Head
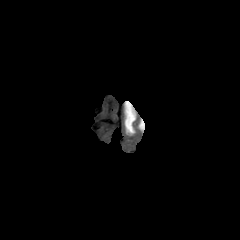
FLAIR magnetic resonance.
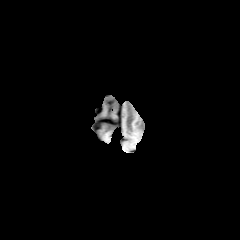
T1-weighted MR.
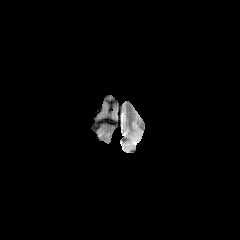
Post-contrast T1-weighted magnetic resonance.
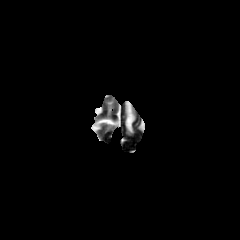
T2-weighted MR image of the same slice.
Segmented structures:
* edema: (124,101,144,136)